FLAIR MR.
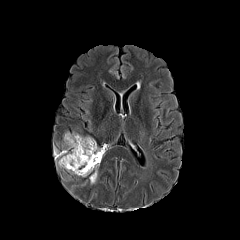
T1-weighted MRI.
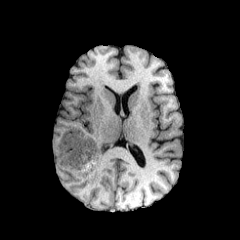
Post-contrast T1-weighted MR image.
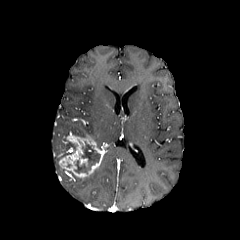
T2-weighted MR image.
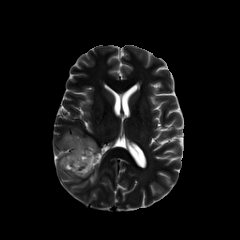
Brain; Image size 240x240
Enhancing tumor: <box>59,133,104,177</box>.
Edema: <box>89,169,97,184</box>.
Non-enhancing tumor core: <box>65,136,75,155</box>, <box>74,141,100,174</box>.